FLAIR MR.
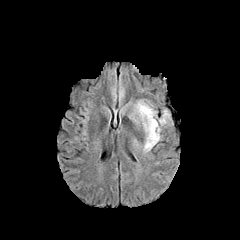
T1-weighted MR image.
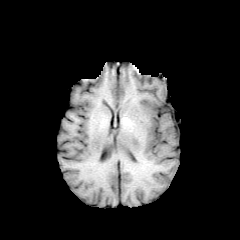
Post-contrast T1-weighted MRI.
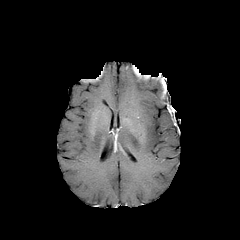
T2-weighted MR.
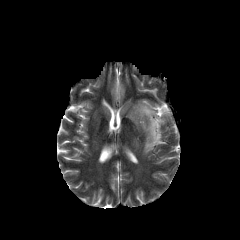
Edema: bounding box (left=128, top=99, right=171, bottom=153).